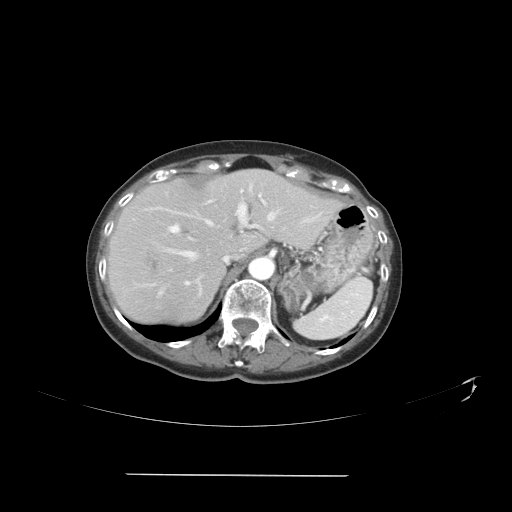 Liver. CT image. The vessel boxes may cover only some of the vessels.
hepatic vessel: bbox=[206, 199, 213, 203]; bbox=[267, 212, 275, 219]; bbox=[189, 237, 192, 239]; bbox=[185, 281, 189, 284]; bbox=[182, 251, 194, 256]; bbox=[206, 219, 211, 224]; bbox=[236, 203, 258, 227]; bbox=[196, 277, 201, 293]; bbox=[303, 214, 320, 222]; bbox=[169, 224, 179, 232]; bbox=[258, 194, 265, 204]; bbox=[249, 184, 252, 190]; bbox=[240, 189, 242, 192] | liver tumor: bbox=[144, 251, 158, 272]